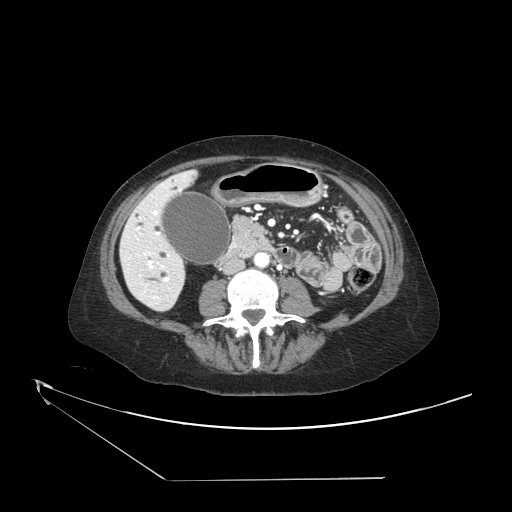
512x512 px; CT slice

- pancreas: bbox=[232, 215, 274, 258]